FLAIR MRI.
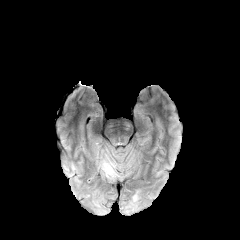
T1-weighted MR.
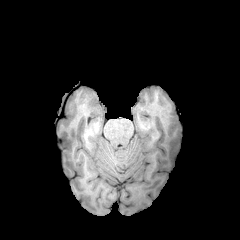
Post-contrast T1-weighted MRI.
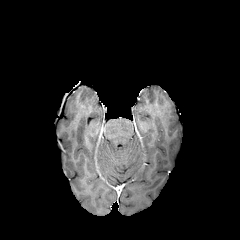
T2-weighted MR image.
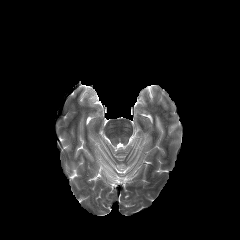
Head
{
  "edema": [
    "l=102, t=160, r=113, b=178"
  ]
}